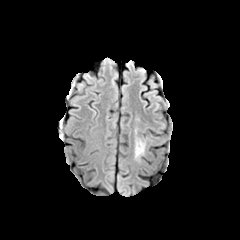
FLAIR magnetic resonance.
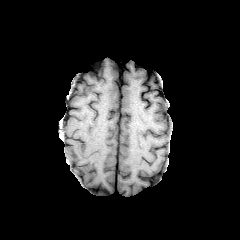
Same slice, T1-weighted magnetic resonance.
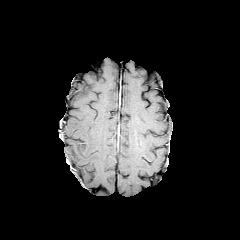
Same slice, post-contrast T1-weighted MRI.
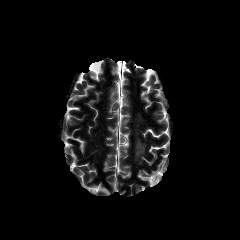
T2-weighted MR image.
* edema: [135, 139, 145, 157]